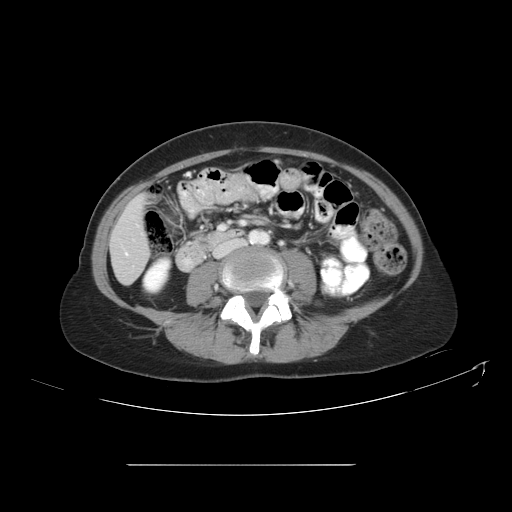 CT slice. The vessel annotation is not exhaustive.
The hepatic vessel is at box=[125, 252, 127, 255].